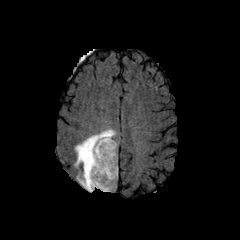
FLAIR MRI.
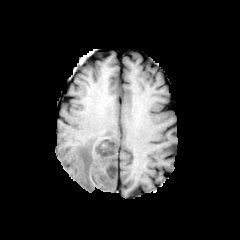
T1-weighted magnetic resonance of the same slice.
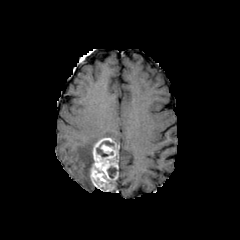
Post-contrast T1-weighted MR.
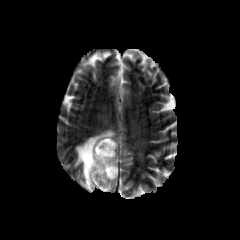
T2-weighted MR of the same slice.
240x240, Brain
Enhancing tumor = box=[90, 137, 117, 191].
Edema = box=[74, 129, 115, 192].
Non-enhancing tumor core = box=[108, 167, 116, 177].